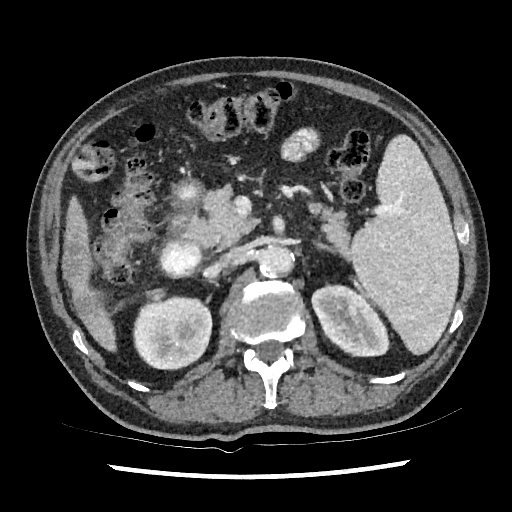 Computed tomography. hepatic_lesion:
  - (x1=63, y1=231, x2=90, y2=284)
  - (x1=73, y1=293, x2=103, y2=329)
liver:
  - (x1=83, y1=309, x2=115, y2=348)
  - (x1=65, y1=272, x2=102, y2=299)
  - (x1=65, y1=199, x2=91, y2=270)
kidney:
  - (x1=134, y1=297, x2=211, y2=368)
  - (x1=312, y1=286, x2=388, y2=355)